CT slice.

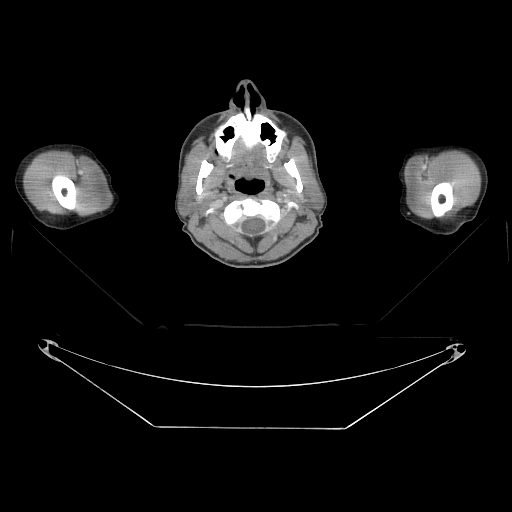

* bone: 196, 160, 213, 194; 284, 158, 302, 192; 52, 175, 76, 209; 222, 198, 282, 238; 216, 108, 283, 162; 431, 182, 452, 216